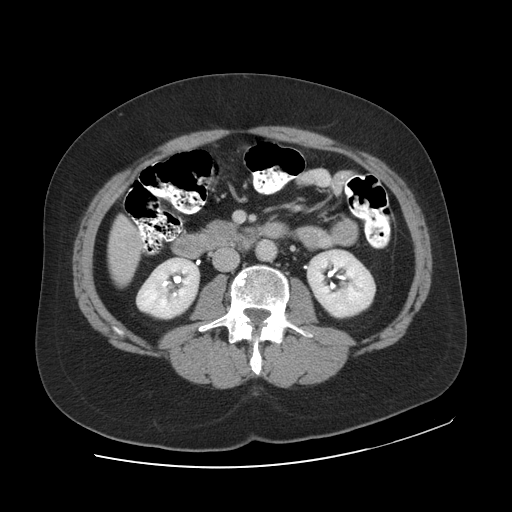 Abdomen. 512x512. Computed tomography. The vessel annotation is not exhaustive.
Hepatic vessel at 121:244:123:245.